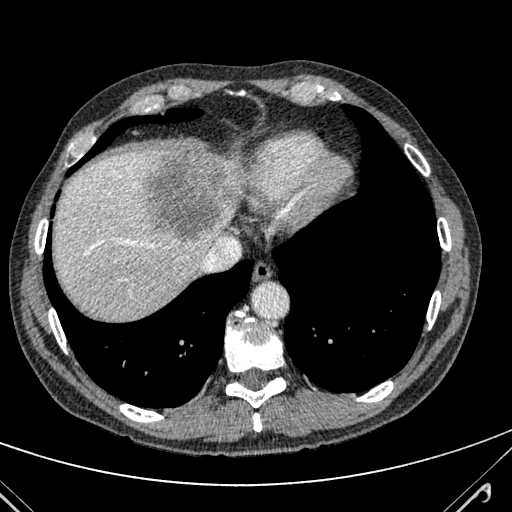
CT scan slice | Image size 512x512
2 liver regions are bounded by l=218, t=155, r=240, b=200; l=53, t=150, r=236, b=318. The liver lesion appears at l=142, t=150, r=237, b=239.